Field of view 420 mm wide, 1.50 mm slice spacing; 512x512; Liver; Slice 56/146; CT slice 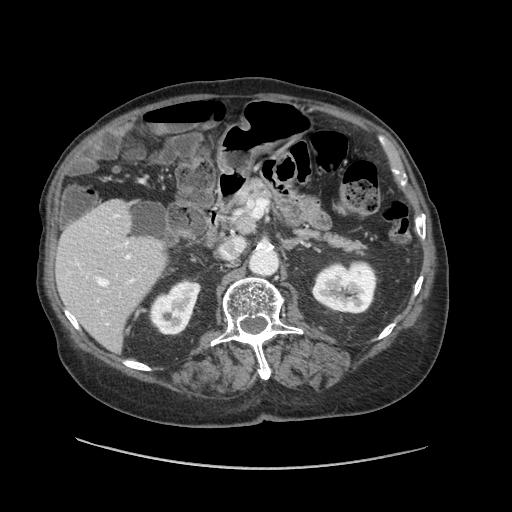

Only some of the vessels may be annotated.
Hepatic vessel at (221,248,232,258), (96,278,107,286), (234,238,243,251).